FLAIR MR.
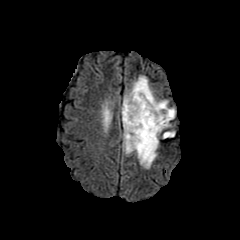
T1-weighted magnetic resonance.
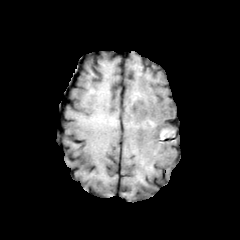
Post-contrast T1-weighted MR image.
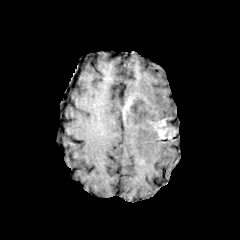
T2-weighted MR.
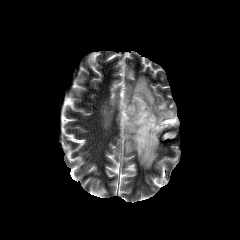
240x240; Brain
2 non-enhancing tumor core regions appear at rect(121, 92, 157, 131); rect(162, 118, 171, 134). 2 edema regions appear at rect(125, 76, 175, 135); rect(121, 115, 161, 166). 2 enhancing tumor regions are located at rect(156, 119, 166, 135); rect(122, 98, 131, 117).